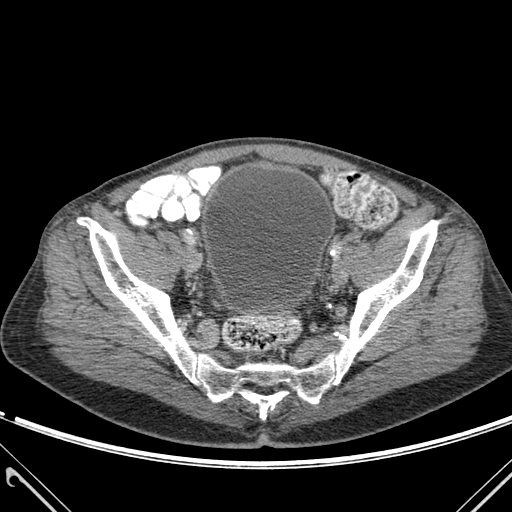

CT slice, 512x512 px
- urinary bladder: (205,168,332,309)
- bone: (240,391,288,419), (77,217,438,403)